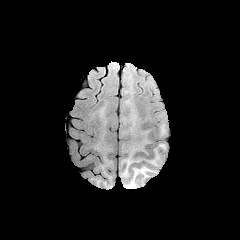
FLAIR MRI.
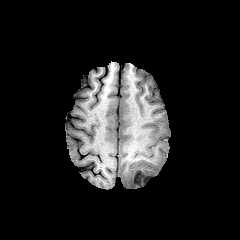
Same slice, T1-weighted MRI.
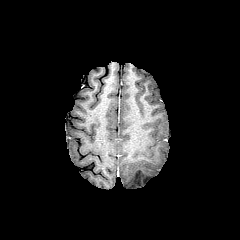
Post-contrast T1-weighted MRI of the same slice.
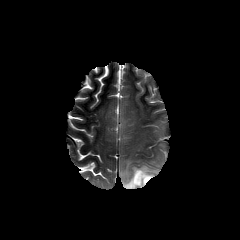
T2-weighted MR.
Brain
Non-enhancing tumor core = [133, 171, 146, 184].
Edema = [121, 160, 157, 188].